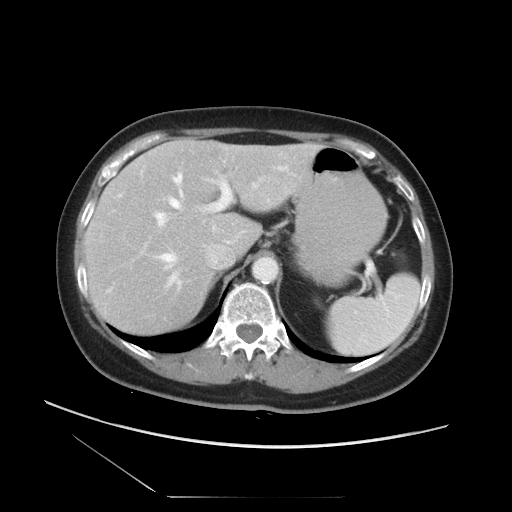 CT slice; Image size 512x512; Liver

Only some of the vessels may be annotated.
liver tumor: {"x1": 234, "y1": 155, "x2": 264, "y2": 189} | hepatic vessel: {"x1": 168, "y1": 198, "x2": 181, "y2": 210}, {"x1": 277, "y1": 166, "x2": 288, "y2": 170}, {"x1": 108, "y1": 289, "x2": 111, "y2": 292}, {"x1": 118, "y1": 194, "x2": 121, "y2": 196}, {"x1": 212, "y1": 225, "x2": 216, "y2": 230}, {"x1": 173, "y1": 173, "x2": 182, "y2": 196}, {"x1": 198, "y1": 176, "x2": 232, "y2": 212}, {"x1": 155, "y1": 212, "x2": 166, "y2": 225}, {"x1": 167, "y1": 272, "x2": 180, "y2": 289}, {"x1": 158, "y1": 254, "x2": 176, "y2": 269}